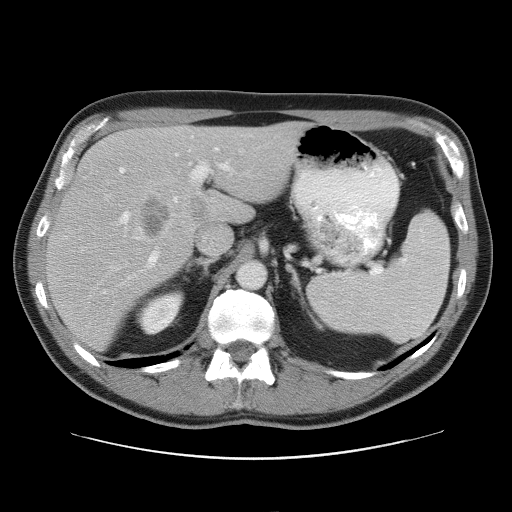
Computed tomography; Liver

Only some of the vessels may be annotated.
hepatic_vessel:
  - rect(118, 211, 129, 224)
  - rect(249, 135, 251, 136)
  - rect(146, 248, 158, 268)
  - rect(205, 198, 210, 202)
  - rect(169, 221, 170, 224)
  - rect(172, 194, 188, 206)
  - rect(119, 168, 124, 172)
  - rect(128, 275, 135, 278)
  - rect(125, 228, 126, 230)
  - rect(105, 195, 109, 198)
  - rect(218, 161, 232, 175)
  - rect(140, 270, 142, 272)
  - rect(187, 160, 211, 194)
  - rect(214, 148, 217, 151)
  - rect(134, 228, 143, 239)
liver_tumor:
  - rect(191, 198, 206, 223)
  - rect(141, 200, 170, 236)